240x240 | Brain
FLAIR MRI.
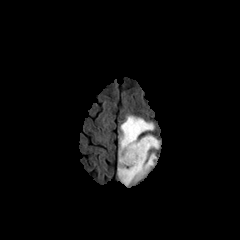
T1-weighted magnetic resonance.
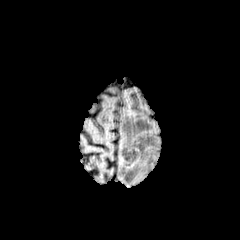
Post-contrast T1-weighted MR.
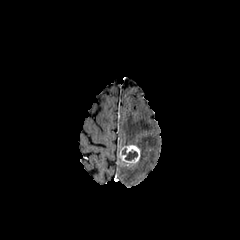
T2-weighted magnetic resonance.
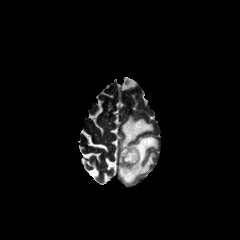
The enhancing tumor appears at x1=118, y1=145, x2=140, y2=166. The non-enhancing tumor core appears at x1=124, y1=151, x2=137, y2=160. The edema is bounded by x1=118, y1=115, x2=158, y2=187.